Brain, 240x240 px
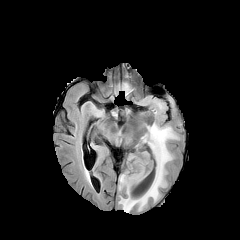
FLAIR MRI.
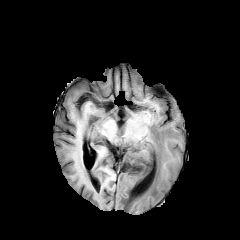
Same slice, T1-weighted MR.
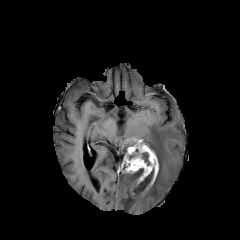
Post-contrast T1-weighted MRI.
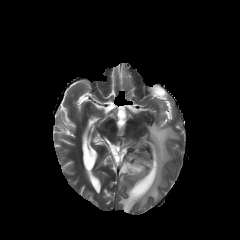
T2-weighted MRI.
Annotated regions:
- enhancing tumor: <box>126,151,158,181</box>
- edema: <box>118,121,176,212</box>
- non-enhancing tumor core: <box>140,173,155,188</box>, <box>128,168,143,176</box>, <box>123,140,154,165</box>